CT image; Liver; Slice 176/299
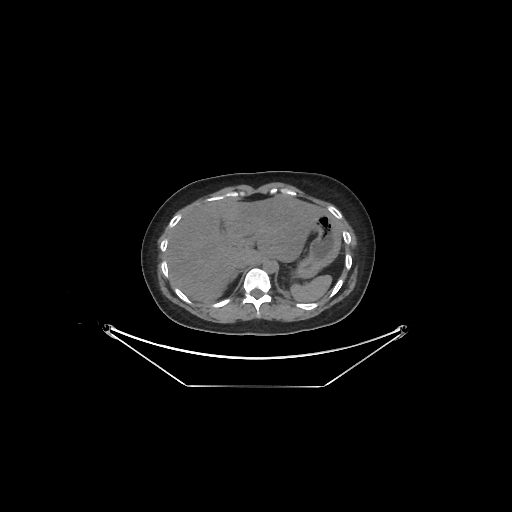
Segmented structures:
• liver: region(163, 194, 345, 302)